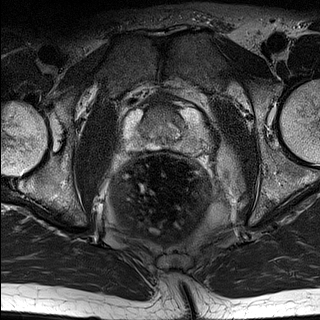
T2-weighted MRI.
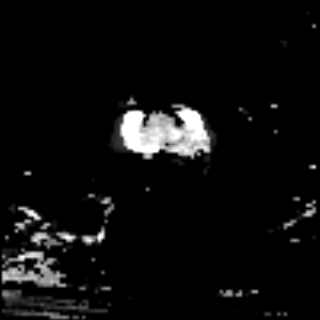
ADC MR of the same slice.
• prostate transition zone: l=136, t=108, r=186, b=142
• prostate peripheral zone: l=125, t=109, r=205, b=151